240x240, Head
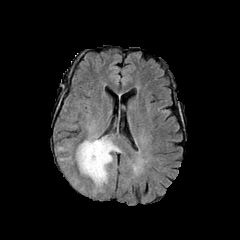
FLAIR MR image.
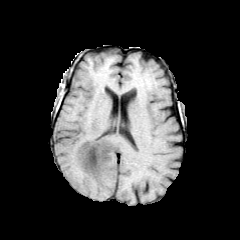
T1-weighted MRI.
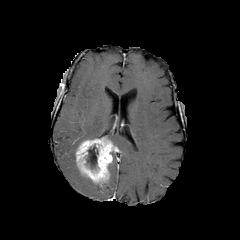
Post-contrast T1-weighted magnetic resonance.
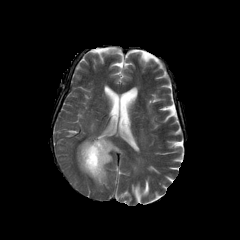
Same slice, T2-weighted magnetic resonance.
non-enhancing_tumor_core:
  - left=87, top=146, right=98, bottom=168
edema:
  - left=103, top=134, right=122, bottom=153
  - left=91, top=183, right=105, bottom=195
  - left=84, top=117, right=104, bottom=140
  - left=107, top=150, right=116, bottom=180
enhancing_tumor:
  - left=76, top=137, right=118, bottom=185